CT slice, Slice 19 of 151, Abdomen 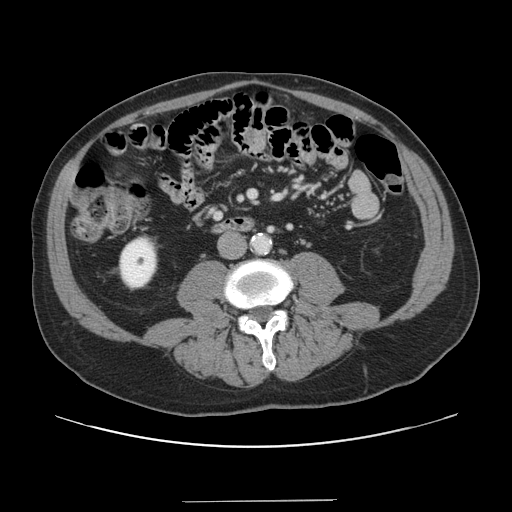

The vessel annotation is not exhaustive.
Hepatic vessel: bounding box region(250, 192, 252, 195).